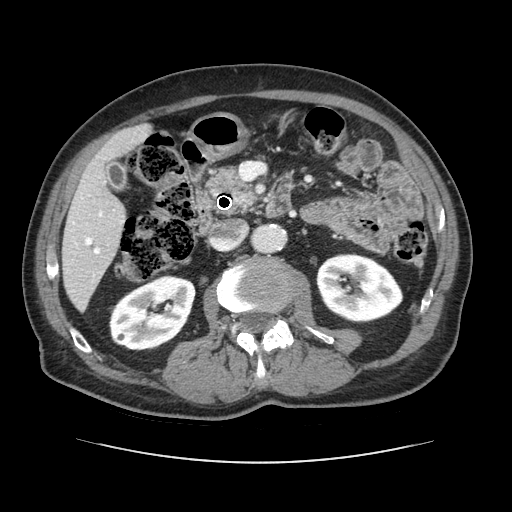

Image size 512x512 | CT scan slice | Abdomen
The pancreas is located at (209,166,256,208).